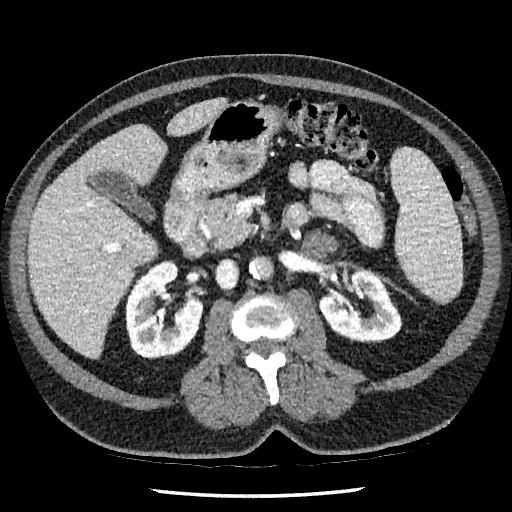 CT, Image size 512x512
Kidney: 126:262:202:356, 320:271:400:340.
Liver: 29:125:166:357, 168:99:225:135.